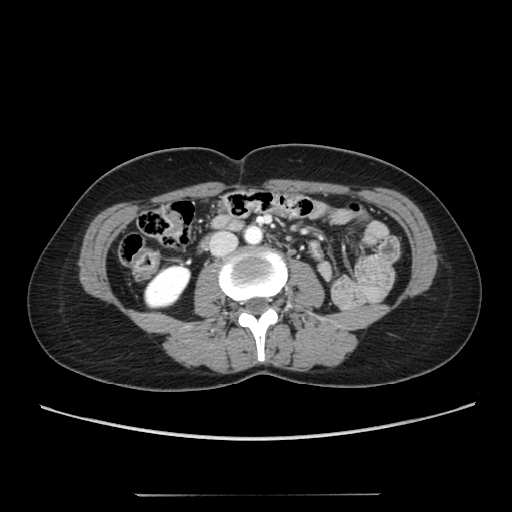 512x512 px. CT slice. Abdomen. kidney: <bbox>146, 267, 188, 305</bbox>